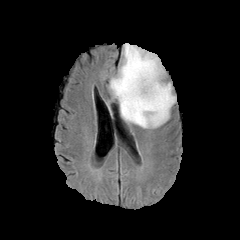
FLAIR MR.
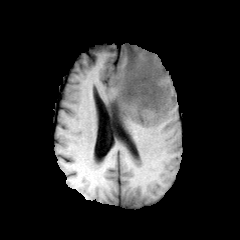
T1-weighted MR.
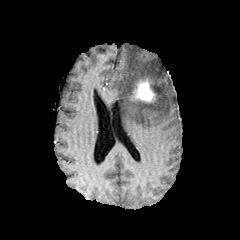
Post-contrast T1-weighted MRI.
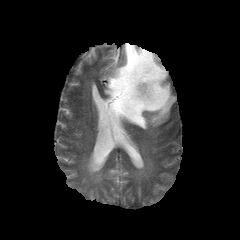
Same slice, T2-weighted MR image.
edema:
  - (107,43,176,128)
enhancing_tumor:
  - (130,78,156,103)